Slice 51 of 155 | Head
FLAIR MRI.
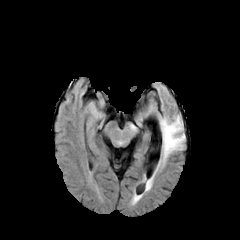
T1-weighted MR.
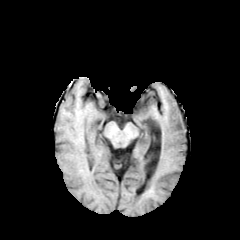
Post-contrast T1-weighted magnetic resonance.
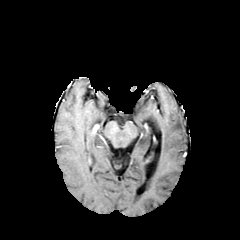
T2-weighted MR.
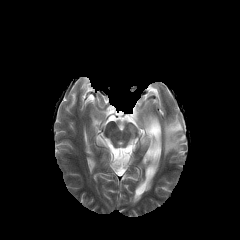
<segmentation>
  <edema>l=160, t=116, r=184, b=161; l=143, t=176, r=153, b=190; l=131, t=195, r=140, b=204</edema>
</segmentation>